Field of view 240x240 mm, Slice index 93
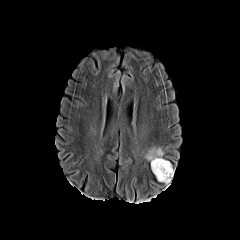
FLAIR MR image.
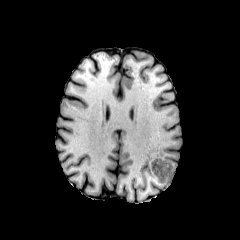
T1-weighted magnetic resonance.
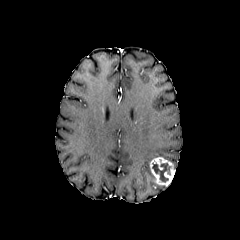
Post-contrast T1-weighted MR of the same slice.
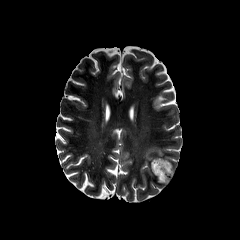
Same slice, T2-weighted MRI.
Edema: [x1=143, y1=146, x2=163, y2=162].
Enhancing tumor: [x1=150, y1=157, x2=174, y2=185].
Non-enhancing tumor core: [x1=152, y1=159, x2=171, y2=182].